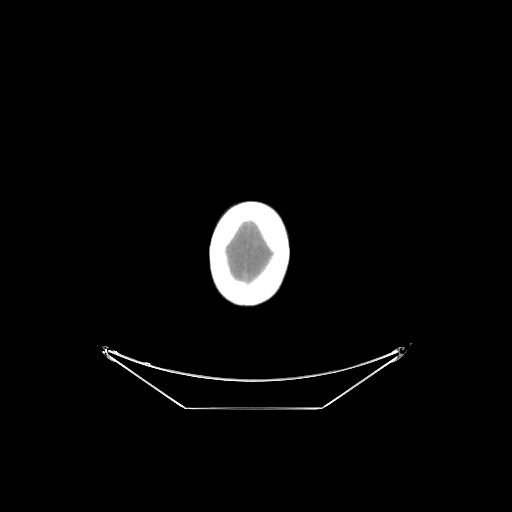

Computed tomography, Head
brain: (225, 222, 272, 282) | bone: (210, 202, 289, 304)